Abdomen; CT image 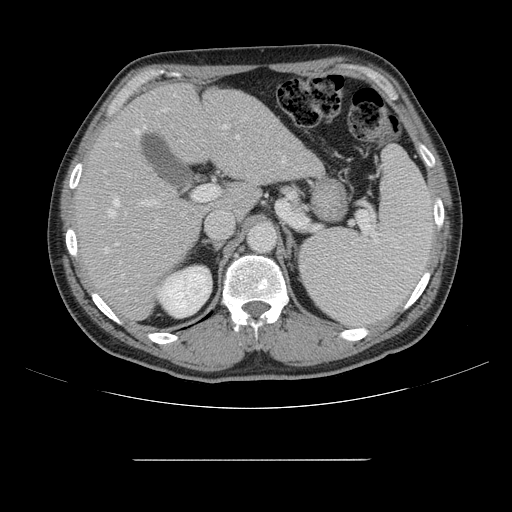

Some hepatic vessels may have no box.
Principal 15 of 16 hepatic vessel regions — <bbox>105, 247, 107, 252</bbox>, <bbox>142, 200, 157, 204</bbox>, <bbox>174, 94, 176, 97</bbox>, <bbox>114, 199, 119, 205</bbox>, <bbox>223, 125, 227, 128</bbox>, <bbox>121, 274, 123, 276</bbox>, <bbox>161, 109, 166, 111</bbox>, <bbox>235, 136, 238, 138</bbox>, <bbox>256, 193, 258, 194</bbox>, <bbox>143, 125, 145, 128</bbox>, <bbox>108, 210, 115, 216</bbox>, <bbox>282, 158, 284, 163</bbox>, <bbox>191, 178, 216, 201</bbox>, <bbox>135, 129, 139, 133</bbox>, <bbox>116, 143, 118, 146</bbox>.